Field of view 432 mm wide, 0.70 mm slice spacing | Slice 496/986 | Image size 512x512 | CT slice 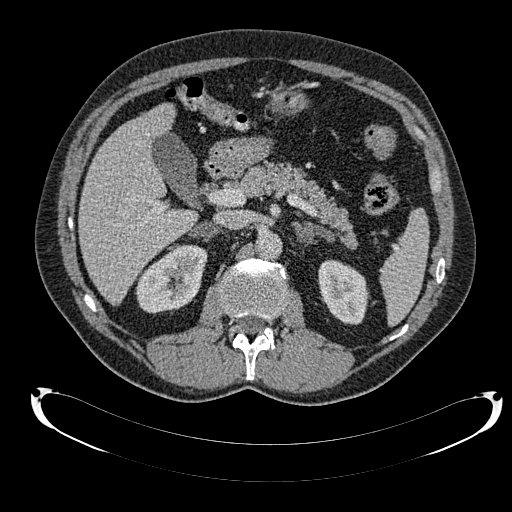

Annotated regions:
* liver: box(79, 104, 196, 304)
* kidney: box(137, 245, 206, 312); box(319, 260, 367, 323)